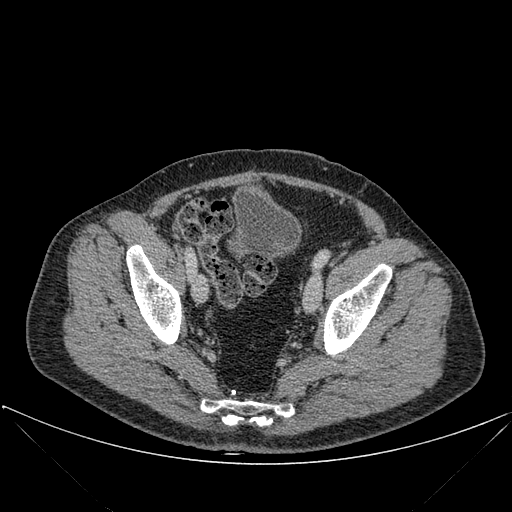 CT scan slice; Image size 512x512
bone:
  - region(201, 400, 294, 416)
  - region(126, 245, 181, 344)
  - region(250, 416, 273, 427)
  - region(222, 415, 244, 426)
  - region(324, 264, 391, 354)